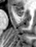
MRI, Medial temporal lobe
The anterior hippocampus is at bbox(12, 6, 23, 16).